512x512 px | CT image 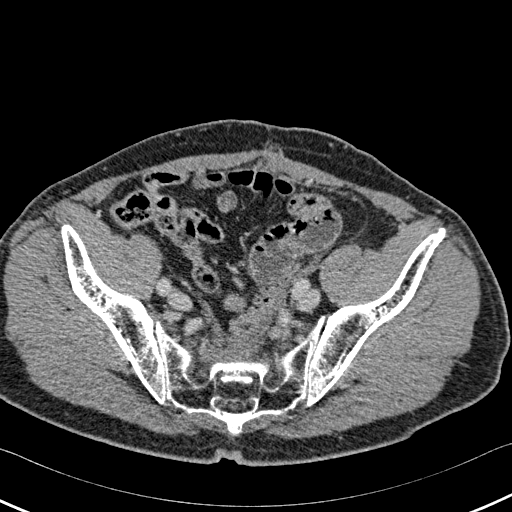 Bone = bbox(61, 225, 444, 433).